Slice 438 of 630. Computed tomography. Field of view 330x330 mm. Liver. 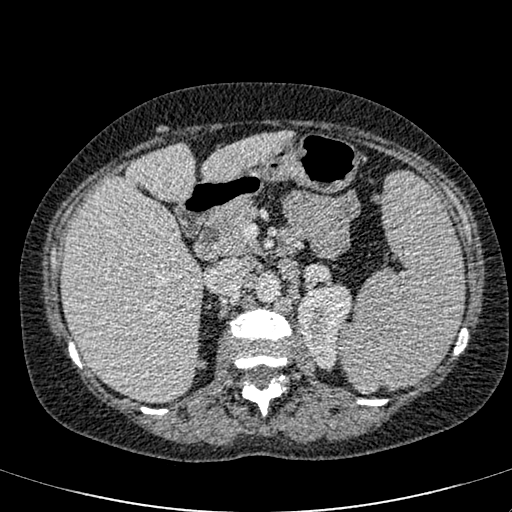
Liver at <bbox>63, 144, 202, 401</bbox>, <bbox>201, 133, 289, 182</bbox>.
Kidney at <bbox>298, 285, 351, 368</bbox>.